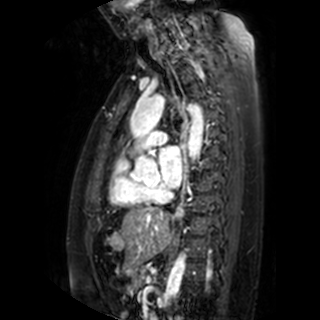
Image size 320x320; Heart; MRI slice
The left atrium appears at left=159, top=146, right=182, bottom=187.